Computed tomography 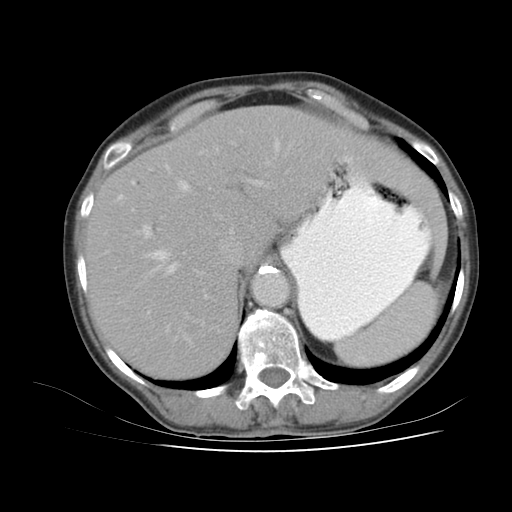
Annotated regions:
• spleen: 336,283,437,367